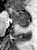 MR

* anterior hippocampus: <box>7,7,29,23</box>
* posterior hippocampus: <box>17,24,28,28</box>